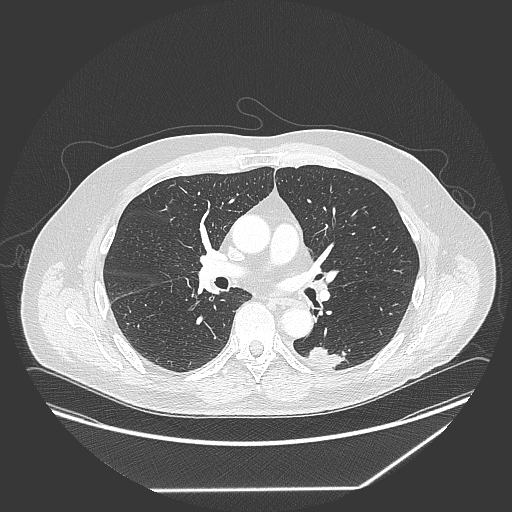

512x512; CT

lung_tumor:
  - box=[306, 347, 347, 369]